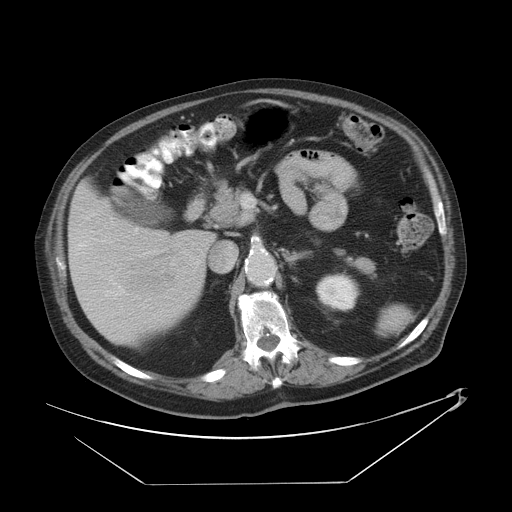
Image size 512x512. CT scan slice.

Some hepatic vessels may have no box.
The liver tumor is bounded by <bbox>131, 254, 175, 287</bbox>. 5 hepatic vessel regions are located at <bbox>92, 238, 103, 241</bbox>, <bbox>109, 241, 110, 243</bbox>, <bbox>79, 242, 85, 246</bbox>, <bbox>71, 260, 72, 265</bbox>, <bbox>135, 228, 137, 233</bbox>.